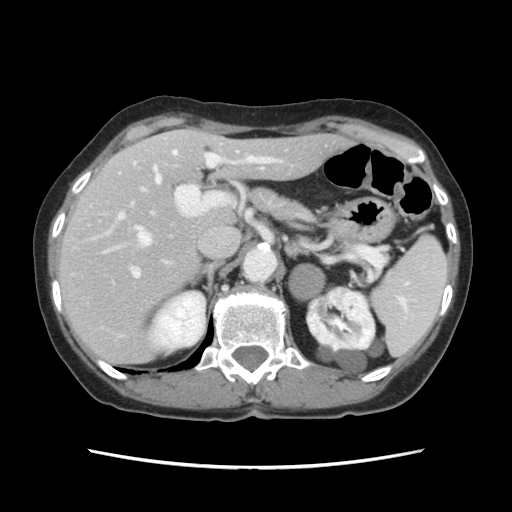 CT image | 512x512
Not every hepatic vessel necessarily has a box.
Findings:
- hepatic vessel: [173, 151, 176, 154], [247, 156, 281, 162], [130, 267, 139, 276], [118, 213, 123, 219], [154, 167, 160, 182], [136, 227, 149, 244], [133, 162, 135, 164]